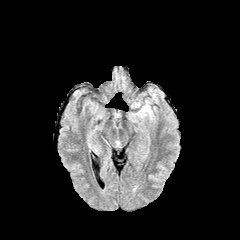
FLAIR MR image.
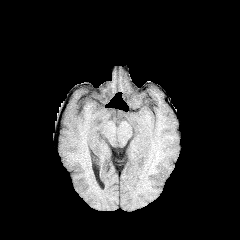
T1-weighted MR image.
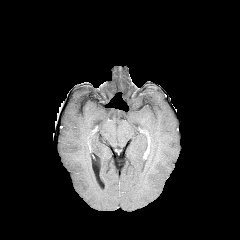
Post-contrast T1-weighted MR image.
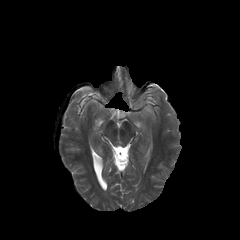
T2-weighted MR.
Edema = left=139, top=100, right=152, bottom=119.